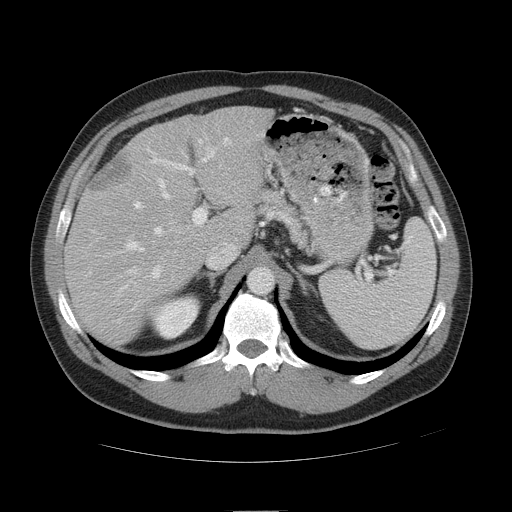

CT scan slice.

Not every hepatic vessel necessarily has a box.
{"hepatic_vessel": ["<box>135,202,141,207</box>", "<box>127,242,143,251</box>", "<box>152,158,193,174</box>", "<box>199,140,201,142</box>", "<box>163,193,168,197</box>", "<box>224,138,230,144</box>", "<box>202,151,213,161</box>", "<box>158,179,164,187</box>", "<box>129,270,136,272</box>", "<box>193,209,205,223</box>", "<box>153,266,159,277</box>", "<box>155,227,160,234</box>"], "liver_tumor": ["<box>90,153,133,193</box>"]}